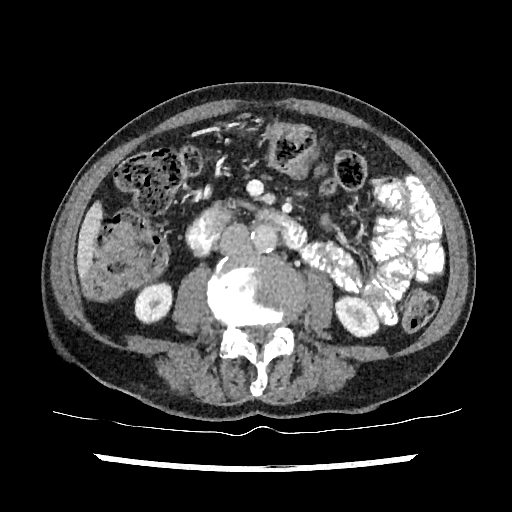
Abdomen, CT image
{"kidney": ["x1=136, y1=285, x2=170, y2=320", "x1=336, y1=298, x2=377, y2=334"], "liver": ["x1=77, y1=200, x2=102, y2=277"]}